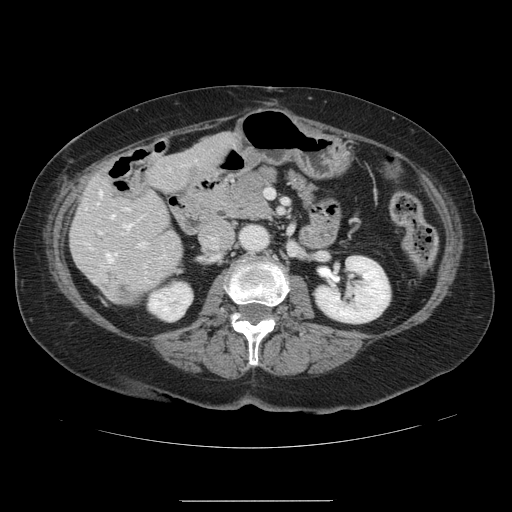

Image size 512x512. Computed tomography. Abdomen.
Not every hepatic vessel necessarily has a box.
hepatic_vessel:
  - x1=99 y1=232 x2=101 y2=233
  - x1=106 y1=253 x2=116 y2=262
  - x1=138 y1=243 x2=145 y2=245
  - x1=99 y1=191 x2=101 y2=195
  - x1=122 y1=232 x2=124 y2=233
  - x1=125 y1=207 x2=128 y2=210
  - x1=124 y1=223 x2=130 y2=229
  - x1=111 y1=214 x2=113 y2=217